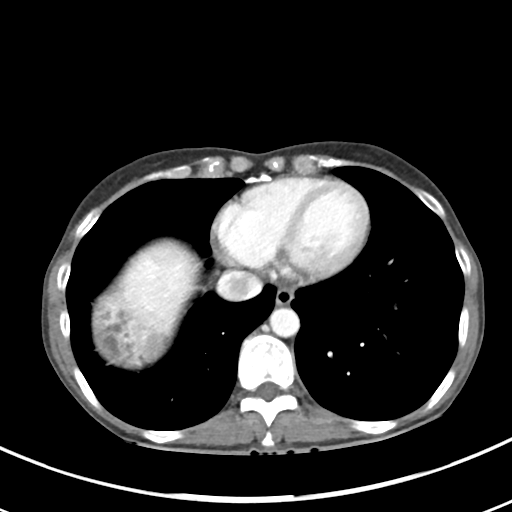

512x512 px. Computed tomography. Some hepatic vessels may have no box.
* liver tumor: region(96, 283, 170, 368)